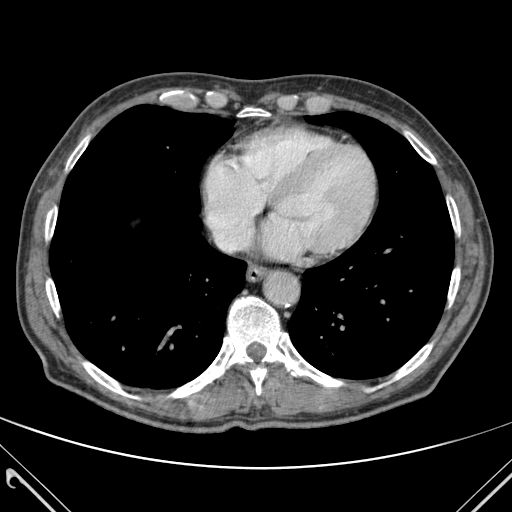

CT slice
Lung — <box>288,111,453,378</box>, <box>49,104,246,388</box>.
Bone — <box>394,345,431,379</box>, <box>448,268,459,304</box>, <box>170,297,342,397</box>, <box>46,277,59,316</box>, <box>447,197,459,233</box>, <box>237,108,270,116</box>, <box>66,138,88,167</box>, <box>45,204,56,240</box>, <box>83,362,136,398</box>, <box>250,368,266,394</box>, <box>406,132,435,163</box>.